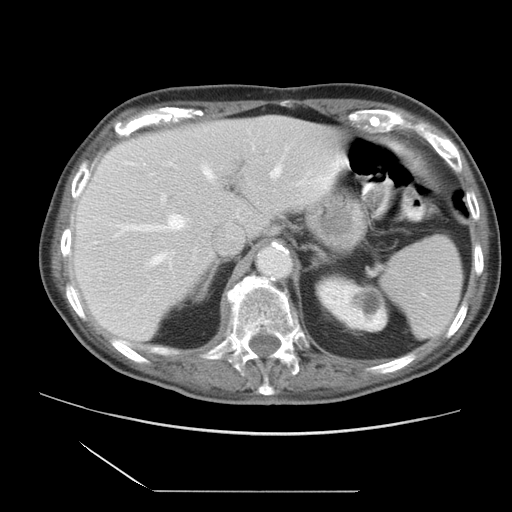
CT image.

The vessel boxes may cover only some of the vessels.
hepatic_vessel:
  - 270:167:281:177
  - 145:251:173:268
  - 311:158:342:184
  - 126:162:131:164
  - 204:167:213:179
  - 302:181:306:182
  - 115:213:189:236
  - 160:193:166:203